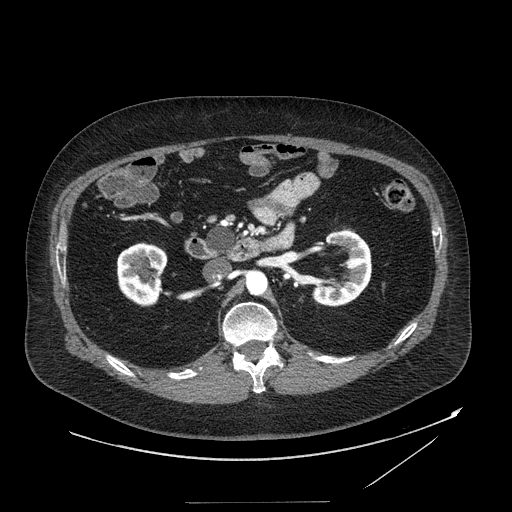

CT image
<segmentation>
  <pancreatic_tumor>{"x1": 207, "y1": 227, "x2": 233, "y2": 252}</pancreatic_tumor>
  <pancreas>{"x1": 204, "y1": 225, "x2": 234, "y2": 255}</pancreas>
</segmentation>